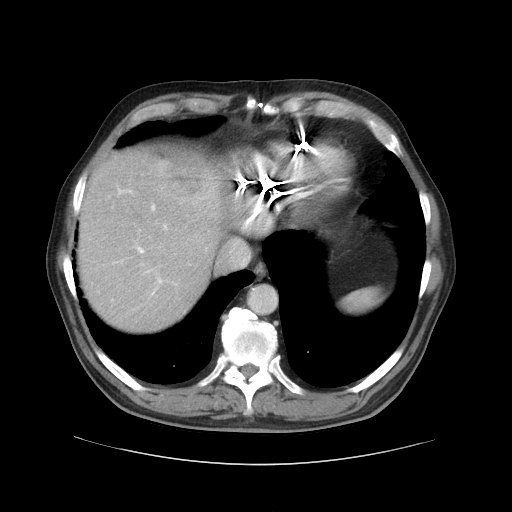

512x512 | Abdomen | Computed tomography
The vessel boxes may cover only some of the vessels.
Hepatic vessel: region(122, 190, 131, 192); region(164, 224, 166, 229); region(151, 205, 155, 211); region(136, 247, 144, 253); region(158, 279, 159, 280).
Liver tumor: region(166, 158, 206, 197).